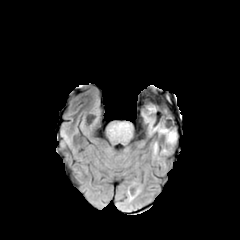
FLAIR MR.
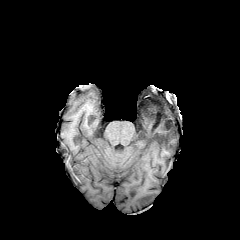
Same slice, T1-weighted magnetic resonance.
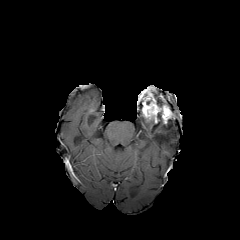
Post-contrast T1-weighted magnetic resonance.
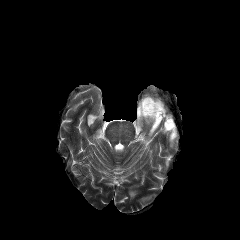
Same slice, T2-weighted MR.
Head
Non-enhancing tumor core = (left=152, top=111, right=164, bottom=121).
Edema = (left=153, top=142, right=158, bottom=154), (left=144, top=118, right=177, bottom=145).
Enhancing tumor = (left=142, top=100, right=167, bottom=121).